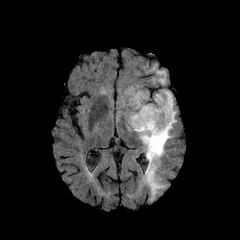
FLAIR MR image.
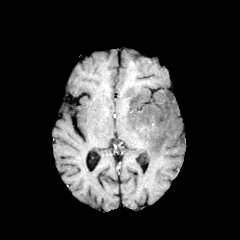
T1-weighted MR of the same slice.
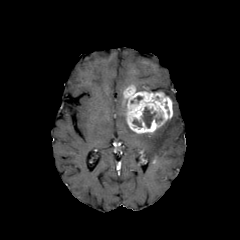
Post-contrast T1-weighted magnetic resonance.
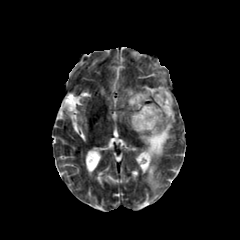
T2-weighted MR image.
Head.
enhancing_tumor:
  - x1=124, y1=87, x2=174, y2=133
edema:
  - x1=140, y1=109, x2=176, y2=187
  - x1=157, y1=70, x2=166, y2=83
non-enhancing_tumor_core:
  - x1=144, y1=108, x2=154, y2=127